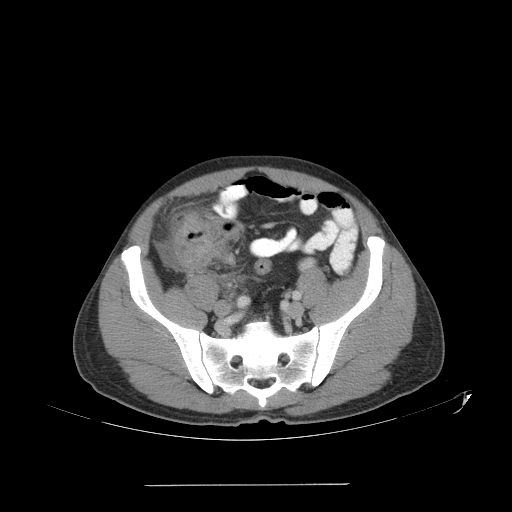

CT scan slice. Image size 512x512. Colon tumor = box=[173, 214, 215, 270].